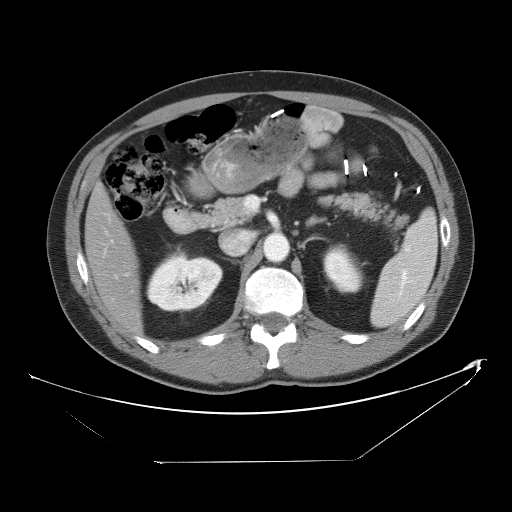
512x512; CT slice
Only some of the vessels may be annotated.
Annotated regions:
• hepatic vessel: [104, 248, 106, 253], [105, 213, 110, 219], [114, 274, 117, 278], [105, 231, 108, 234], [125, 273, 128, 275]